CT slice; Liver

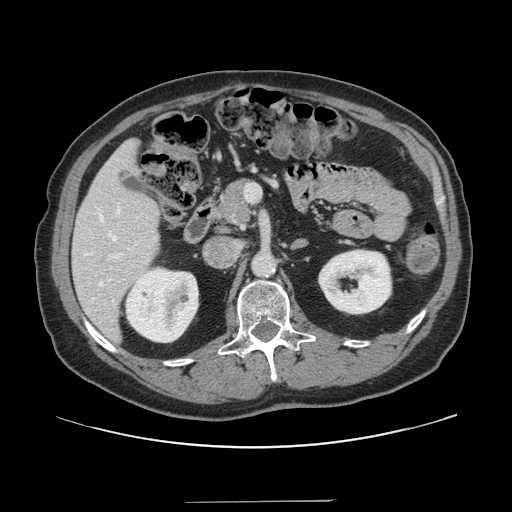 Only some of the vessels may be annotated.
<segmentation>
  <hepatic_vessel>{"x1": 108, "y1": 253, "x2": 122, "y2": 259}, {"x1": 245, "y1": 184, "x2": 259, "y2": 200}, {"x1": 99, "y1": 282, "x2": 102, "y2": 285}, {"x1": 127, "y1": 247, "x2": 131, "y2": 250}, {"x1": 117, "y1": 209, "x2": 119, "y2": 213}, {"x1": 100, "y1": 215, "x2": 103, "y2": 221}, {"x1": 109, "y1": 233, "x2": 116, "y2": 241}</hepatic_vessel>
</segmentation>